Slice 22 of 79. Abdomen. 512x512 px. CT slice.

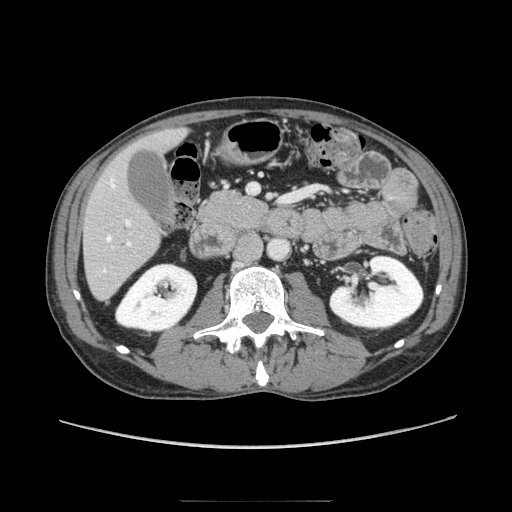

The pancreas lies within (198,191,266,230).